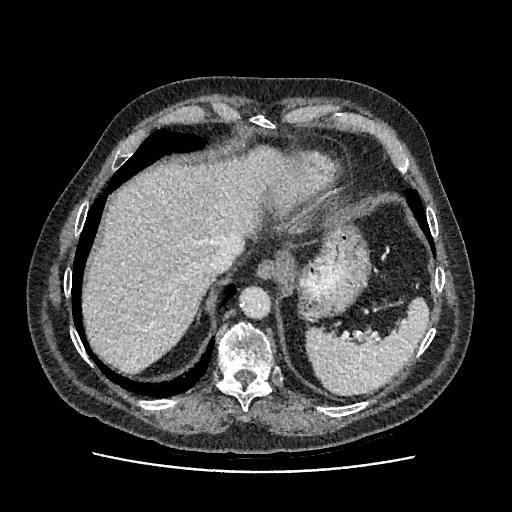 CT

• liver: [82, 147, 302, 373]